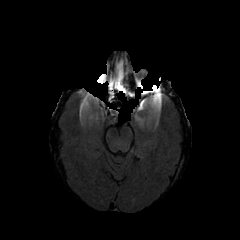
FLAIR MRI.
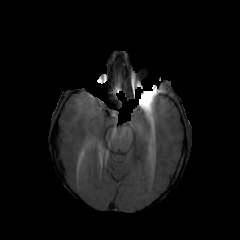
T1-weighted MR.
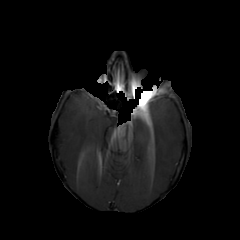
Post-contrast T1-weighted MRI.
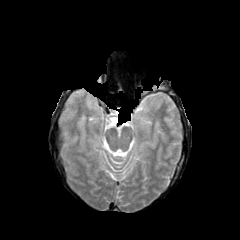
T2-weighted MR.
240x240 px
Enhancing tumor at 134, 92, 155, 117.
Edema at 151, 94, 163, 111.
Non-enhancing tumor core at 142, 100, 153, 126.